Lower abdomen, CT image
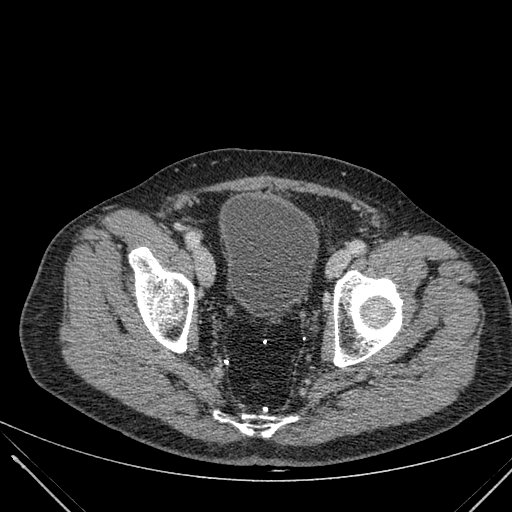
The urinary bladder lies within [219, 196, 318, 312].